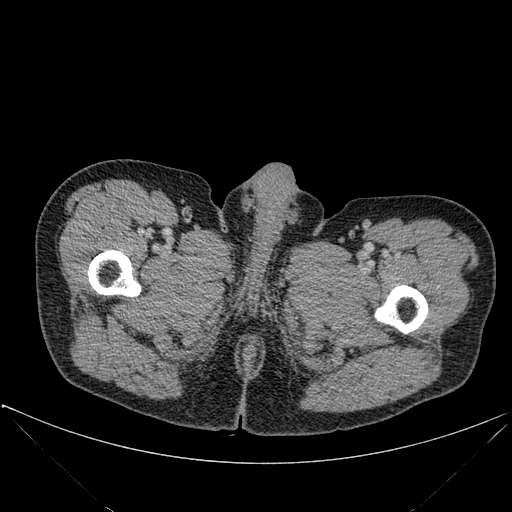
CT slice
2 bone regions are bounded by 88 250 140 296, 375 285 427 333.